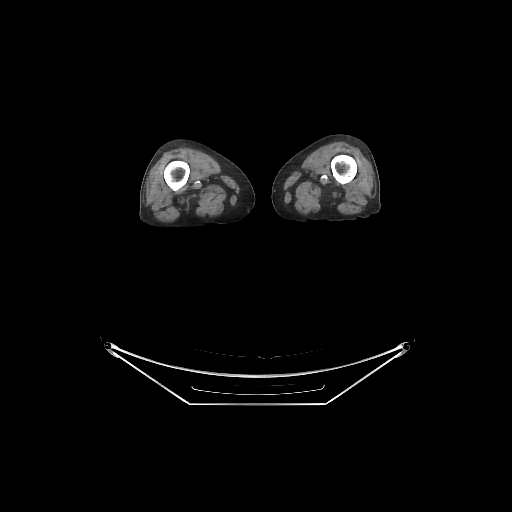

CT image
Bone — 331:155:356:184, 164:161:189:190.